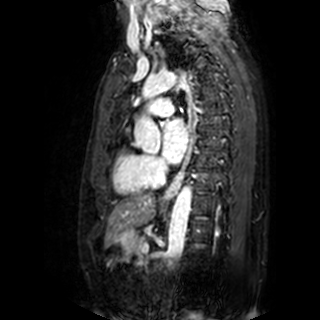

Heart | Magnetic resonance | Image size 320x320

Left atrium — (x1=163, y1=119, x2=188, y2=163).